512x512 px. Slice 48/85. CT.

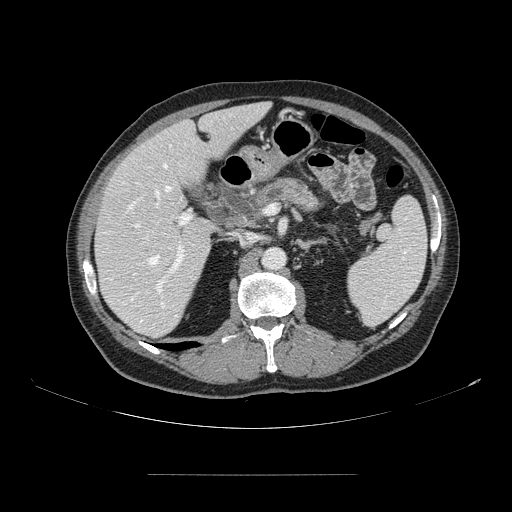 Pancreas: bounding box 251, 176, 325, 214.